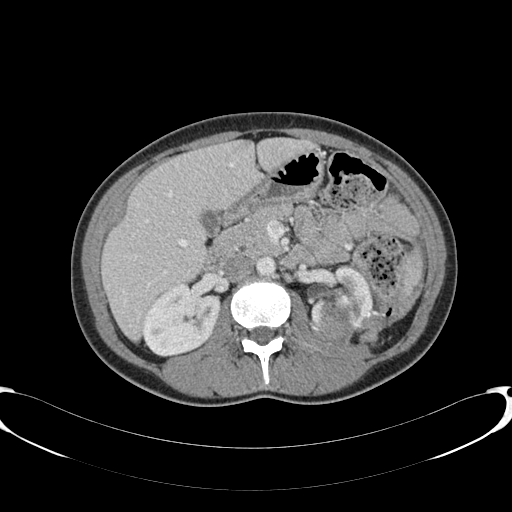 512x512, Abdomen, CT scan slice

Liver: bounding box (x1=257, y1=138, x2=313, y2=170), (x1=103, y1=140, x2=259, y2=339).
Kidney: bounding box (x1=143, y1=282, x2=218, y2=355), (x1=312, y1=268, x2=371, y2=348).